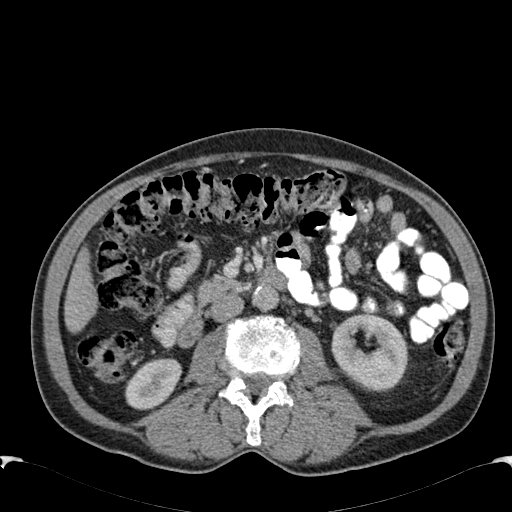
CT slice

kidney:
  - (332, 319, 406, 389)
  - (126, 359, 181, 408)
liver:
  - (65, 247, 96, 333)